CT slice. Field of view 328x328 mm. Slice 38 of 124. 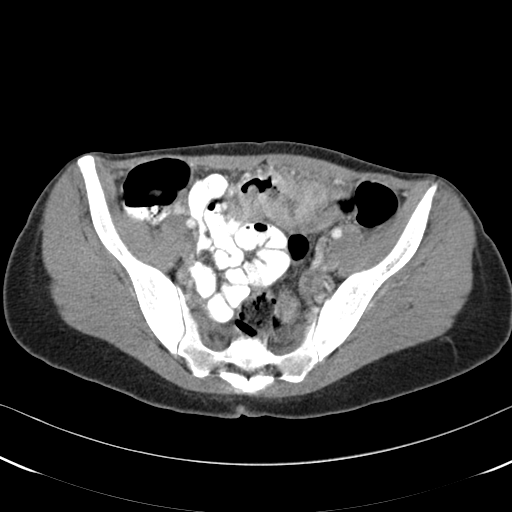 <segmentation>
  <colon_tumor>bbox=[236, 173, 346, 232]</colon_tumor>
</segmentation>